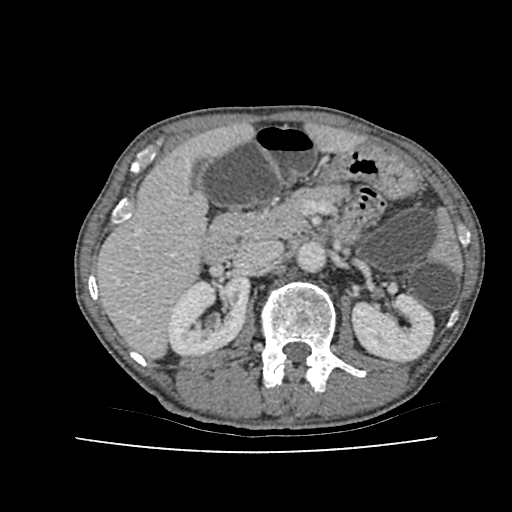 512x512 | Liver | Computed tomography
2 kidney regions are bounded by (x1=168, y1=277, x2=249, y2=354), (x1=352, y1=295, x2=433, y2=360). 2 liver regions are bounded by (x1=98, y1=126, x2=250, y2=354), (x1=308, y1=126, x2=358, y2=150).